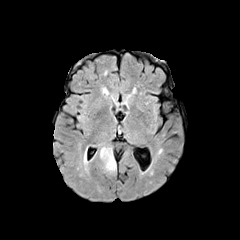
FLAIR magnetic resonance.
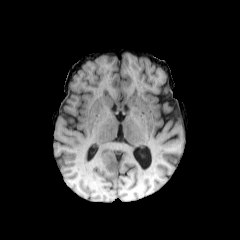
Same slice, T1-weighted magnetic resonance.
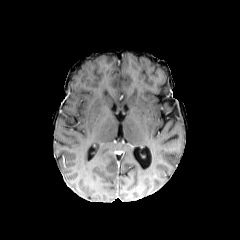
Same slice, post-contrast T1-weighted MR.
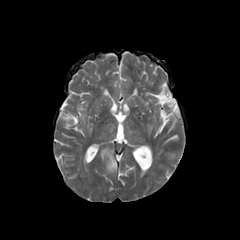
T2-weighted MRI.
240x240 px
{
  "edema": [
    "x1=99, y1=143, x2=116, y2=172",
    "x1=83, y1=147, x2=87, y2=170"
  ]
}